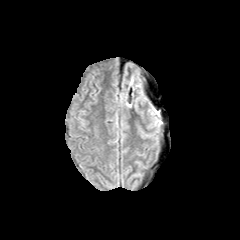
FLAIR MR image.
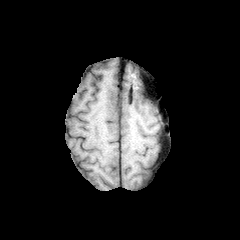
Same slice, T1-weighted MR image.
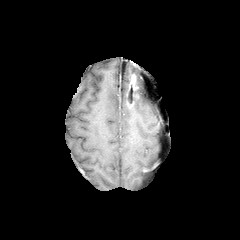
Same slice, post-contrast T1-weighted magnetic resonance.
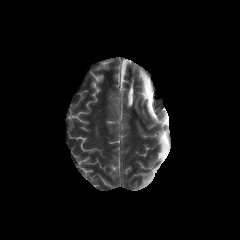
T2-weighted MRI of the same slice.
240x240
edema: [147, 106, 159, 127], [127, 80, 145, 109]